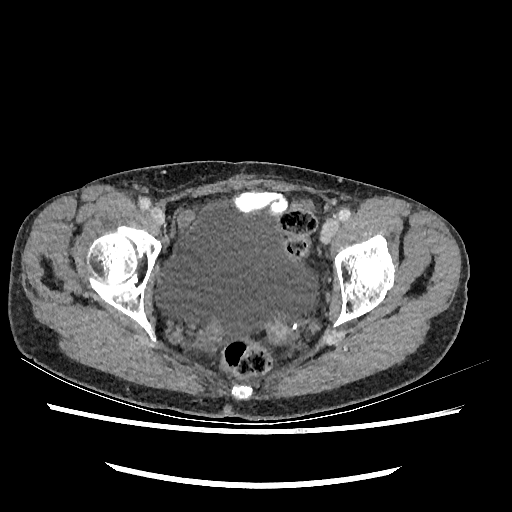

Computed tomography, Lower abdomen

Urinary bladder = bbox=[156, 198, 317, 342].